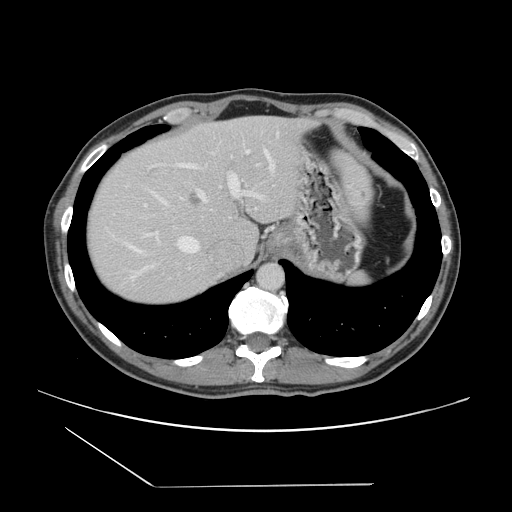 CT scan slice
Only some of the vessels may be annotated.
Most prominent 15 of 18 hepatic vessel regions at 157, 238, 159, 244; 276, 132, 278, 136; 233, 195, 247, 197; 141, 268, 143, 271; 250, 189, 255, 192; 150, 191, 167, 205; 237, 177, 242, 185; 149, 165, 154, 167; 264, 149, 271, 161; 142, 235, 147, 238; 228, 171, 233, 185; 268, 163, 274, 169; 136, 250, 141, 253; 127, 270, 139, 279; 198, 190, 205, 200.
Liver tumor at 189, 193, 200, 207.